Slice index 114; Head
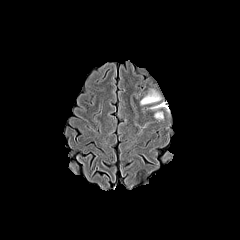
FLAIR MR.
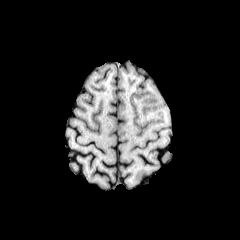
T1-weighted MR.
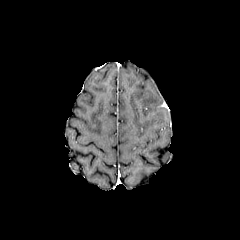
Post-contrast T1-weighted MR image of the same slice.
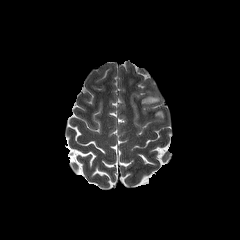
T2-weighted magnetic resonance.
edema:
  - (141,93,160,104)